Slice 64/104. CT slice. Abdomen. Image width 379 mm.
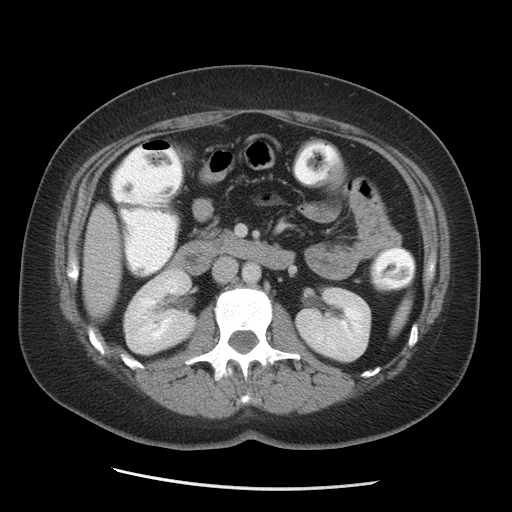 kidney:
  - 297 288 369 360
  - 125 270 193 352
liver:
  - 83 204 120 312